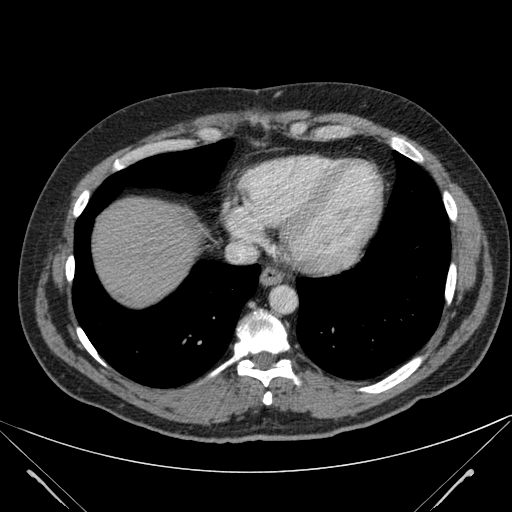
Abdomen; CT image
Annotated regions:
- liver: (x1=92, y1=198, x2=200, y2=306)